CT slice. Liver. Field of view 350 mm wide, 0.70 mm slice spacing.
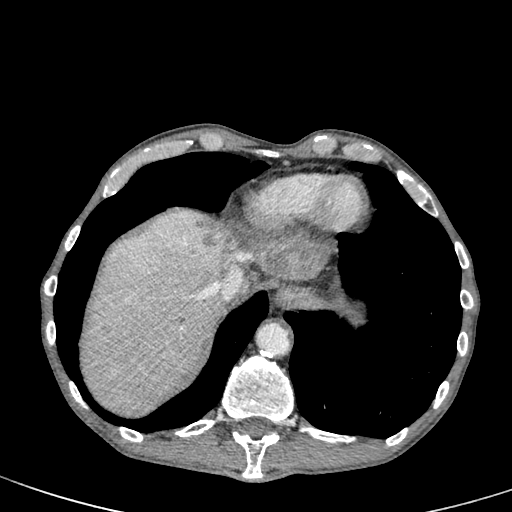

Liver: (x1=242, y1=271, x2=260, y2=291), (x1=272, y1=274, x2=305, y2=280), (x1=81, y1=212, x2=255, y2=416).
Hepatic lesion: (x1=101, y1=325, x2=111, y2=333), (x1=199, y1=217, x2=332, y2=279).